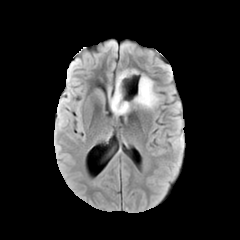
FLAIR magnetic resonance.
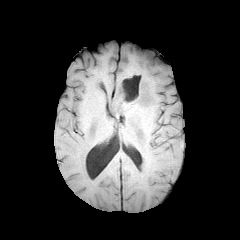
T1-weighted MR of the same slice.
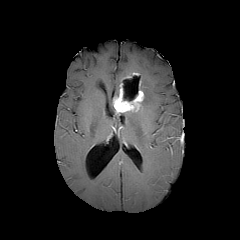
Same slice, post-contrast T1-weighted MRI.
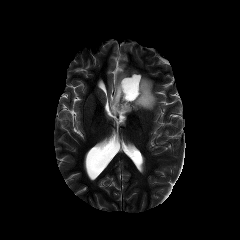
T2-weighted MRI.
{"edema": ["bbox=[108, 69, 137, 102]", "bbox=[123, 74, 160, 109]"], "enhancing_tumor": ["bbox=[112, 80, 143, 114]"], "non-enhancing_tumor_core": ["bbox=[123, 92, 135, 104]", "bbox=[110, 84, 125, 115]", "bbox=[129, 82, 147, 110]"]}